Field of view 240x240 mm; Brain; Slice 93/155
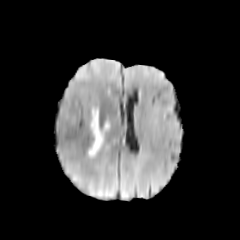
FLAIR MR.
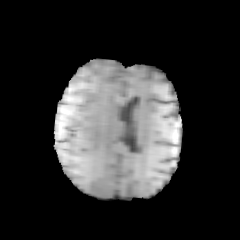
T1-weighted MR image of the same slice.
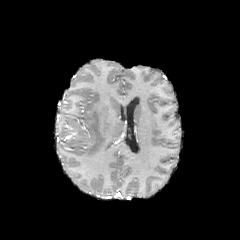
Same slice, post-contrast T1-weighted MR image.
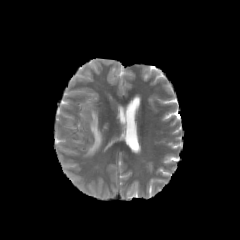
Same slice, T2-weighted MR.
Findings:
* edema: 85, 108, 110, 157